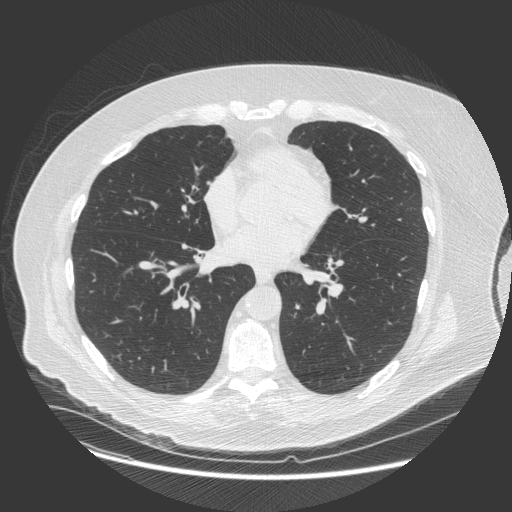
Thorax; CT scan slice
{"lung_tumor": ["(107,265,121,276)"]}